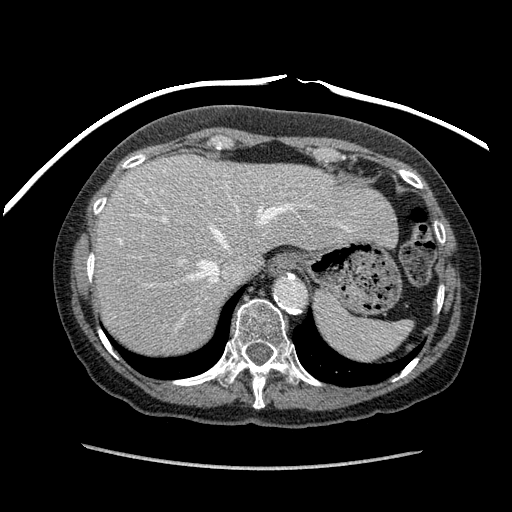
CT image

• liver: box=[94, 155, 396, 355]